CT | Slice index 462 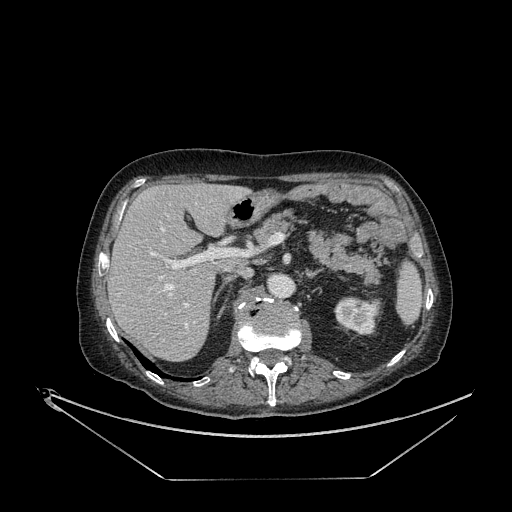 The liver is at <bbox>108, 183, 251, 361</bbox>. The kidney is located at <bbox>335, 298, 379, 334</bbox>.